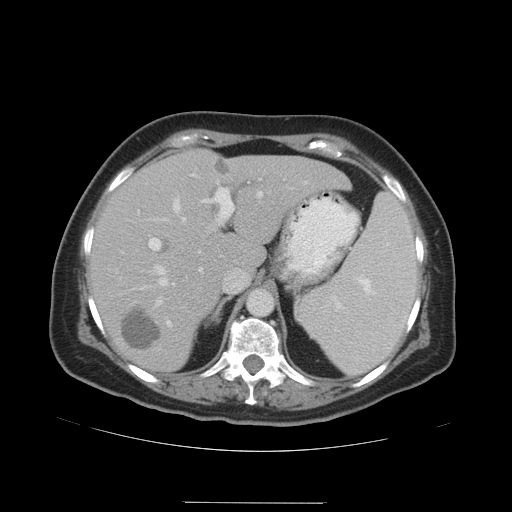 Abdomen; CT slice

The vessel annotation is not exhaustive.
13 hepatic vessel regions are bounded by 183 218 185 222, 213 229 215 230, 173 199 179 211, 202 187 234 225, 167 321 171 325, 155 265 167 285, 199 268 202 271, 156 298 161 305, 257 191 262 196, 198 251 200 252, 171 283 174 285, 304 181 306 183, 149 238 160 250. 2 liver tumor regions appear at 124 312 160 348, 214 161 228 173.